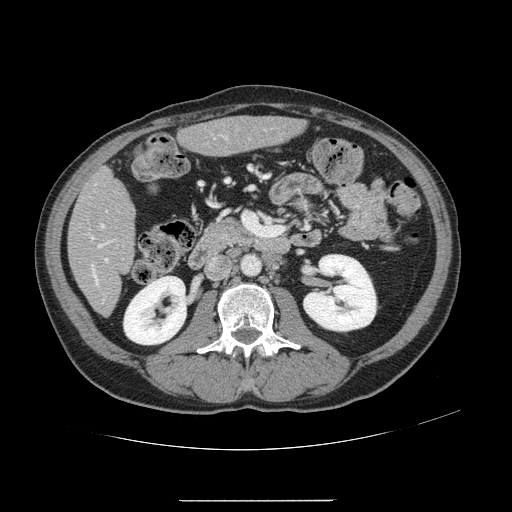 CT image

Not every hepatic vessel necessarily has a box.
{
  "hepatic_vessel": [
    "region(99, 240, 111, 247)",
    "region(89, 234, 93, 239)",
    "region(101, 224, 103, 227)",
    "region(105, 259, 107, 261)",
    "region(91, 264, 98, 287)"
  ]
}